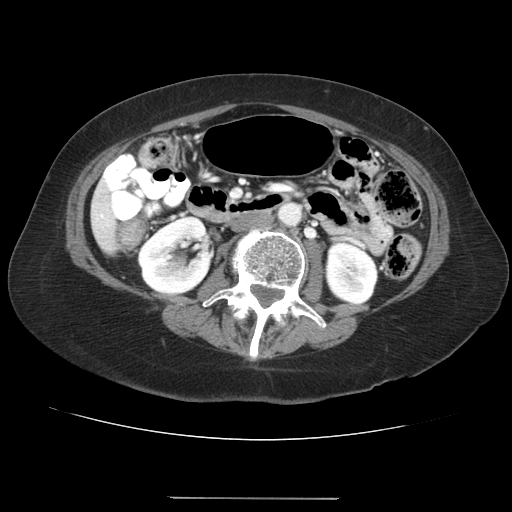 512x512 px, CT slice
2 colon tumor regions appear at 117,219,145,249; 139,141,160,169.